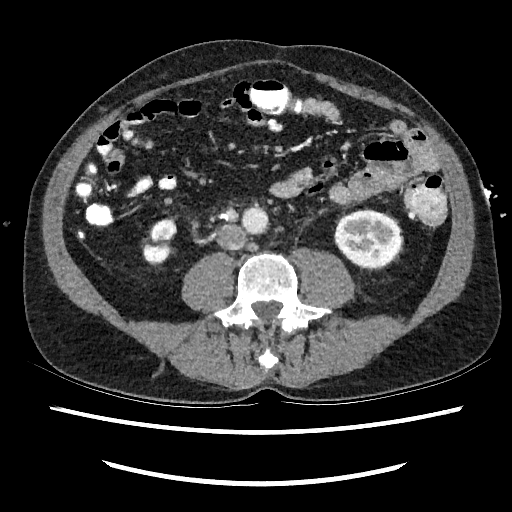 Computed tomography.
kidney:
  - [x1=152, y1=221, x2=175, y2=239]
  - [x1=144, y1=247, x2=167, y2=261]
  - [x1=336, y1=211, x2=400, y2=266]